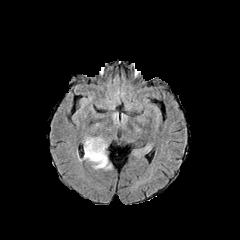
FLAIR magnetic resonance.
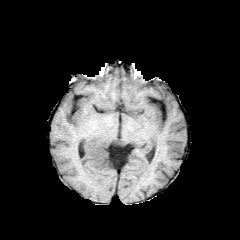
T1-weighted MR.
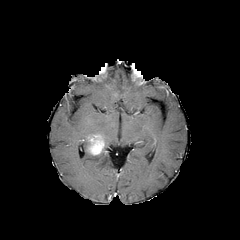
Post-contrast T1-weighted MRI.
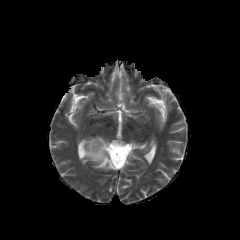
T2-weighted magnetic resonance.
Brain, 240x240
Segmented structures:
* enhancing tumor: 82:135:107:155
* edema: 79:142:112:169